Head
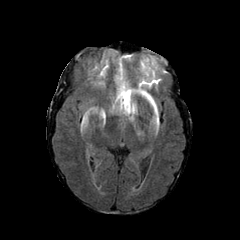
FLAIR magnetic resonance.
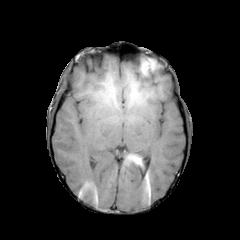
T1-weighted MRI of the same slice.
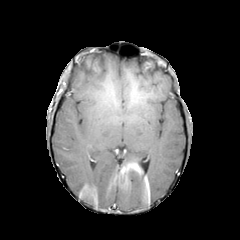
Post-contrast T1-weighted MR of the same slice.
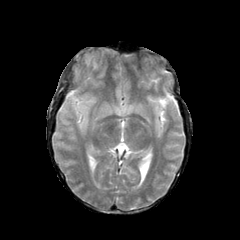
Same slice, T2-weighted MRI.
edema:
  - [143,87,157,115]
  - [121,88,131,111]
  - [144,72,159,87]
  - [82,111,88,126]